FLAIR MR image.
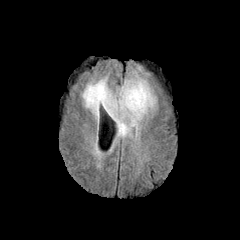
T1-weighted MRI.
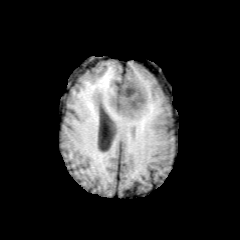
Post-contrast T1-weighted MRI.
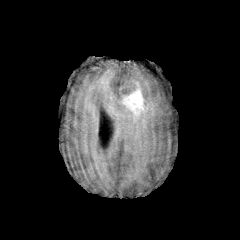
T2-weighted MR image.
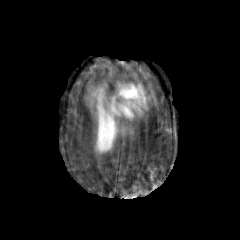
240x240
Enhancing tumor at x1=119, y1=82, x2=144, y2=116.
Edema at x1=82, y1=72, x2=156, y2=137.